Image width 409 mm | CT scan slice | Slice 56 of 244 | Lower abdomen | Image size 512x512
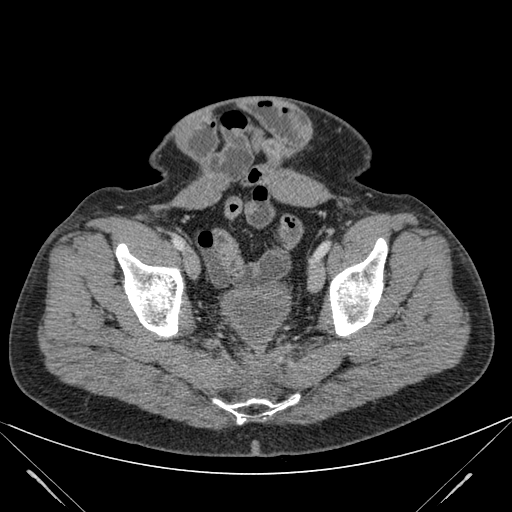 The urinary bladder is bounded by l=219, t=284, r=291, b=339.